FLAIR MR.
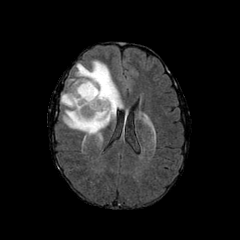
T1-weighted MR image.
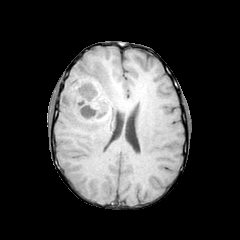
Post-contrast T1-weighted MR.
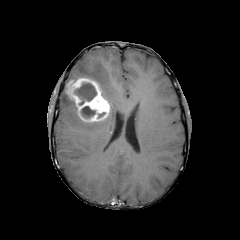
T2-weighted MR image.
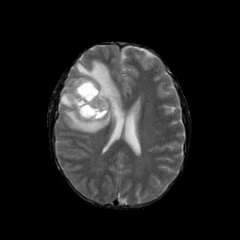
<segmentation>
  <enhancing_tumor>65, 77, 110, 121</enhancing_tumor>
  <non-enhancing_tumor_core>80, 106, 96, 118; 74, 82, 96, 105</non-enhancing_tumor_core>
  <edema>61, 60, 122, 134</edema>
</segmentation>